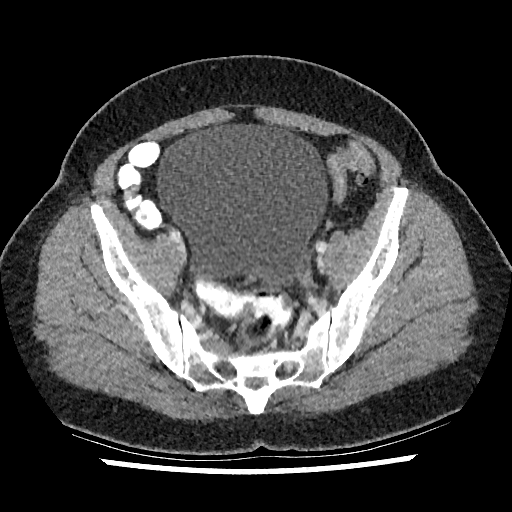 Lower abdomen; CT
* urinary bladder: 157,122,327,292